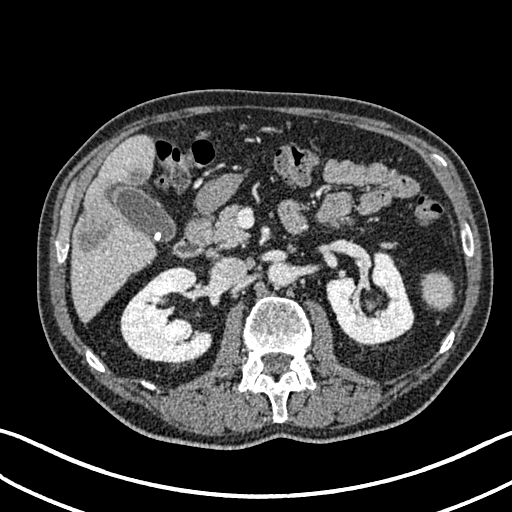
512x512 px. CT.
2 liver lesion regions are bounded by x1=77 y1=200 x2=117 y2=250, x1=129 y1=168 x2=146 y2=182. The liver is located at x1=72 y1=136 x2=155 y2=320. 2 kidney regions are bounded by x1=121 y1=268 x2=219 y2=362, x1=327 y1=246 x2=413 y2=343.